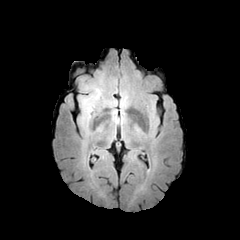
FLAIR MR.
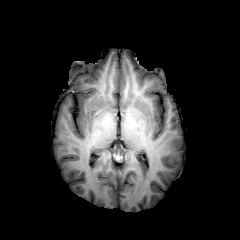
T1-weighted MR of the same slice.
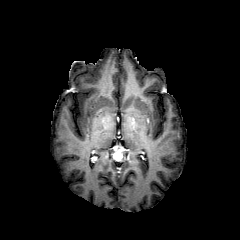
Same slice, post-contrast T1-weighted magnetic resonance.
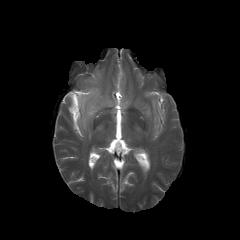
T2-weighted magnetic resonance of the same slice.
• edema: bbox=[78, 86, 104, 127]; bbox=[113, 90, 131, 112]